Head.
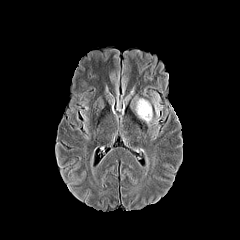
FLAIR MR image.
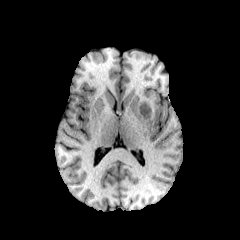
T1-weighted MR.
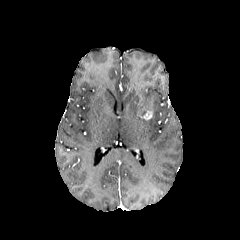
Post-contrast T1-weighted magnetic resonance.
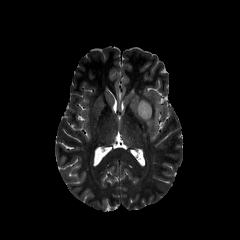
T2-weighted MR.
Edema: [135,93,162,126].
Enhancing tumor: [141,110,152,119].